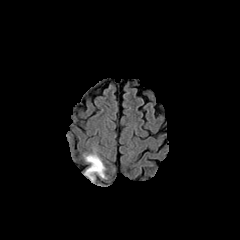
FLAIR MR.
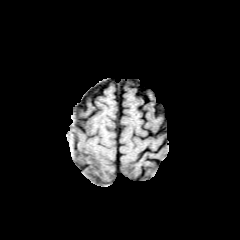
T1-weighted MR.
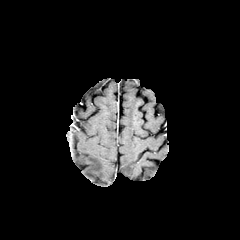
Post-contrast T1-weighted magnetic resonance.
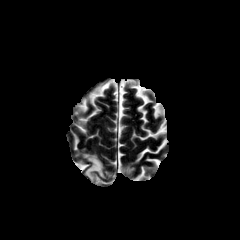
T2-weighted MR image.
240x240 px; Brain
• edema: 82, 151, 107, 181